FLAIR MRI.
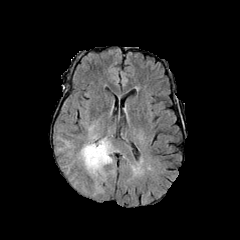
T1-weighted MR image.
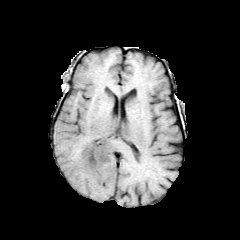
Post-contrast T1-weighted MRI.
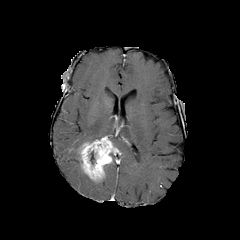
T2-weighted magnetic resonance.
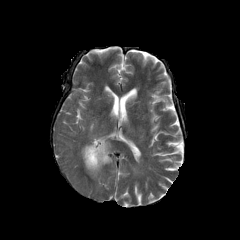
Head
The enhancing tumor is located at [x1=79, y1=137, x2=115, y2=182]. 4 edema regions are located at [x1=92, y1=169, x2=116, y2=196], [x1=70, y1=150, x2=80, y2=167], [x1=82, y1=119, x2=102, y2=142], [x1=103, y1=156, x2=116, y2=169].